Slice index 267; CT; Abdomen; 512x512
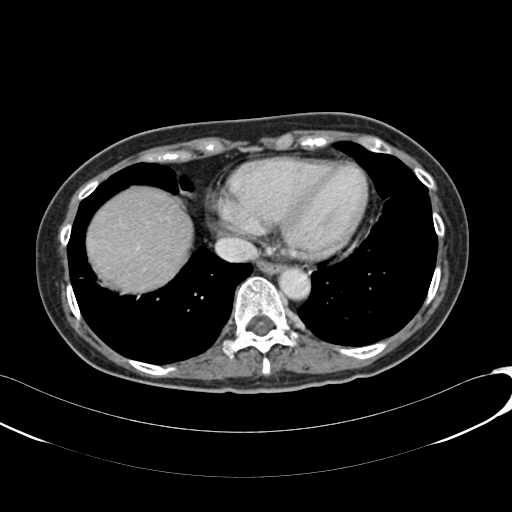 <segmentation>
  <liver>[86, 187, 190, 290]</liver>
</segmentation>